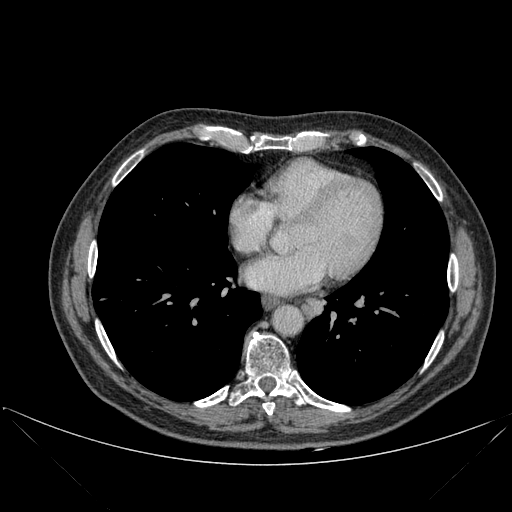
Computed tomography; Thorax; 512x512
Segmented structures:
* lung: 92:143:262:401, 296:147:449:404
* bone: 112:150:142:185, 424:334:443:368, 447:254:458:291, 301:132:326:135, 263:402:274:414, 88:241:97:277, 194:386:228:407, 255:135:291:149, 426:172:442:200, 235:332:350:411, 95:321:117:363